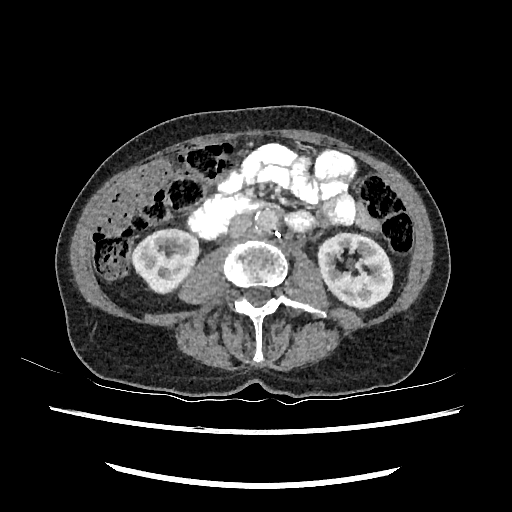
Abdomen | 512x512 | CT
2 kidney regions are located at <bbox>318, 232, 392, 307</bbox>, <bbox>133, 228, 198, 291</bbox>.